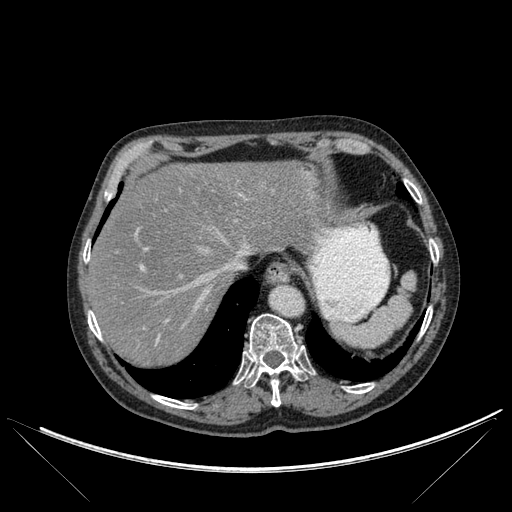

Image size 512x512, Computed tomography

Lung — <box>121,277,258,398</box>, <box>306,316,422,381</box>, <box>97,199,116,234</box>, <box>396,183,407,197</box>.
Bone — <box>404,179,421,202</box>, <box>420,307,432,335</box>, <box>83,243,90,261</box>, <box>152,395,194,409</box>, <box>88,311,101,339</box>, <box>429,239,438,262</box>, <box>344,383,373,393</box>, <box>234,314,313,406</box>.
Liver — <box>89,161,315,366</box>.